512x512, Computed tomography

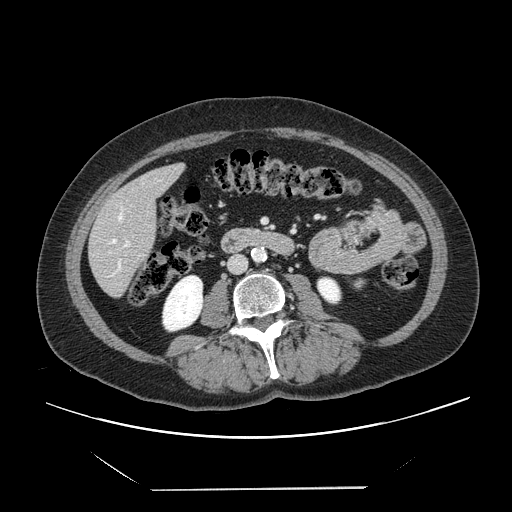 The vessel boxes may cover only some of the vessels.
<segmentation>
  <hepatic_vessel>box=[108, 250, 113, 253]; box=[108, 238, 117, 247]; box=[117, 204, 124, 222]; box=[123, 239, 130, 247]; box=[110, 259, 121, 275]</hepatic_vessel>
</segmentation>